Slice 27 of 30. CT image.
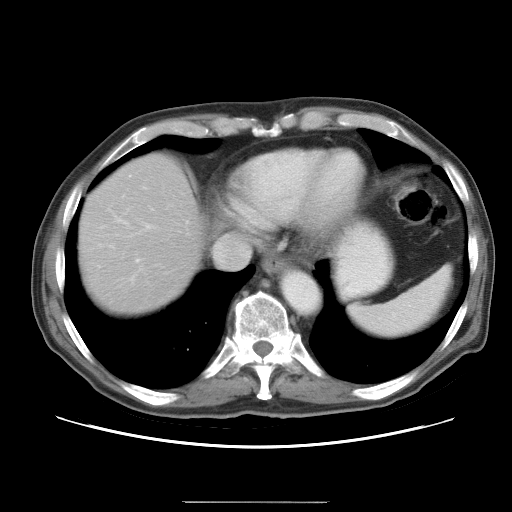
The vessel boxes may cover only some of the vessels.
2 hepatic vessel regions appear at left=135, top=259, right=139, bottom=262; left=185, top=221, right=188, bottom=223.